FLAIR MRI.
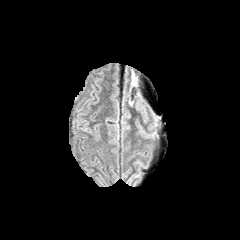
T1-weighted MR.
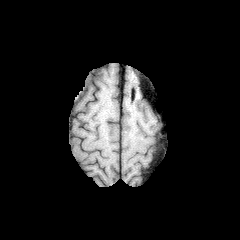
Post-contrast T1-weighted MR image.
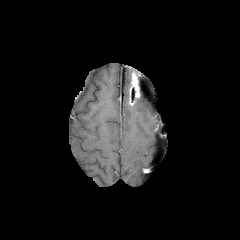
T2-weighted MRI.
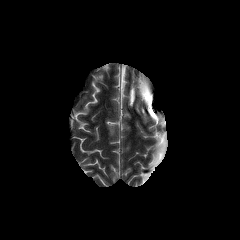
Brain. 240x240 px.
Non-enhancing tumor core = {"x1": 132, "y1": 84, "x2": 139, "y2": 102}.
Enhancing tumor = {"x1": 130, "y1": 77, "x2": 137, "y2": 89}.